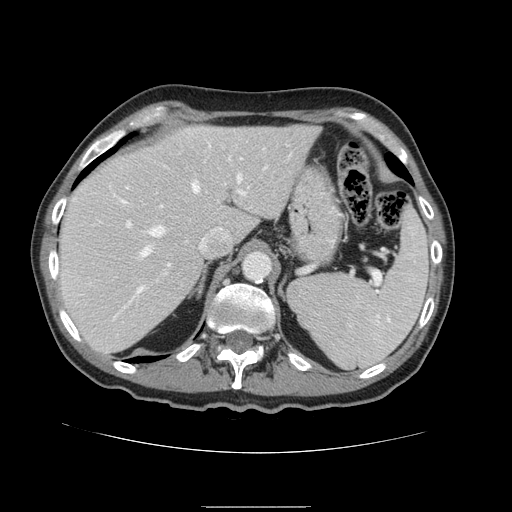 CT; Abdomen

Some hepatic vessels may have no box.
{"hepatic_vessel": ["137,287,144,292", "122,199,126,202", "127,221,130,225", "237,174,241,181", "238,223,243,226", "167,263,170,266", "199,212,231,254", "192,182,199,192", "237,188,245,193", "141,247,151,256", "149,226,164,235"]}